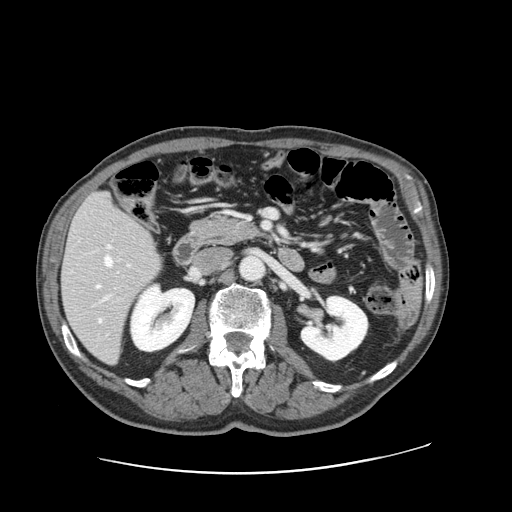 512x512 px | CT
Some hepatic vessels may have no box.
hepatic_vessel:
  - (96, 285, 100, 287)
  - (107, 245, 111, 248)
  - (105, 256, 111, 265)
  - (99, 319, 101, 321)
  - (100, 296, 108, 301)